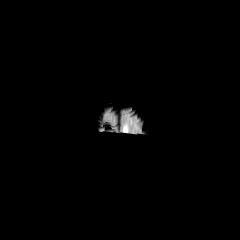
FLAIR MR image.
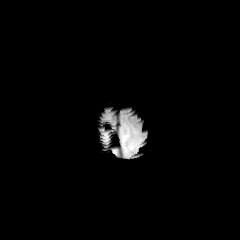
T1-weighted MRI.
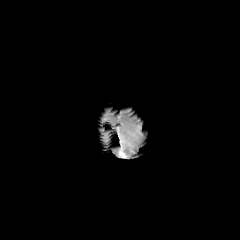
Post-contrast T1-weighted MR of the same slice.
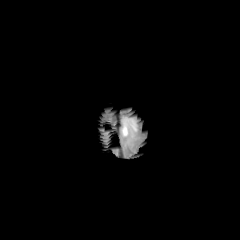
T2-weighted magnetic resonance of the same slice.
<segmentation>
  <edema>(122,117,137,135)</edema>
</segmentation>